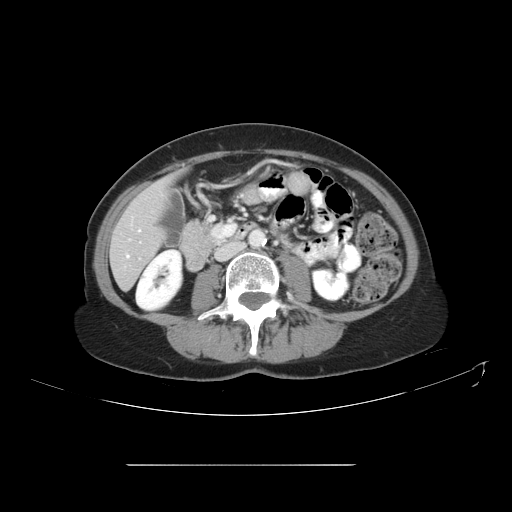

Liver. Computed tomography. Image size 512x512.

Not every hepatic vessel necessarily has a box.
<segmentation>
  <hepatic_vessel>box=[126, 254, 128, 257]; box=[138, 229, 140, 231]</hepatic_vessel>
</segmentation>